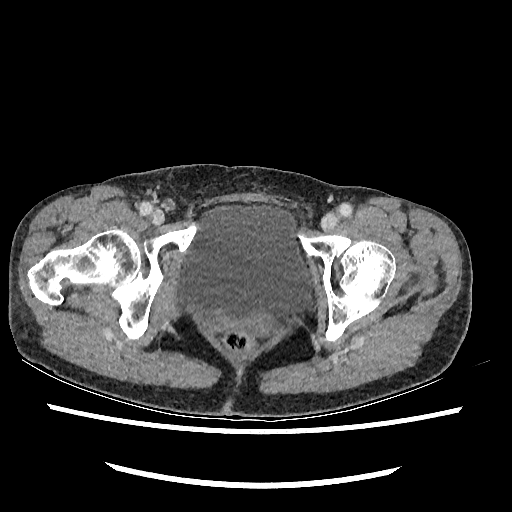 CT image

urinary bladder: (x1=174, y1=204, x2=313, y2=330)